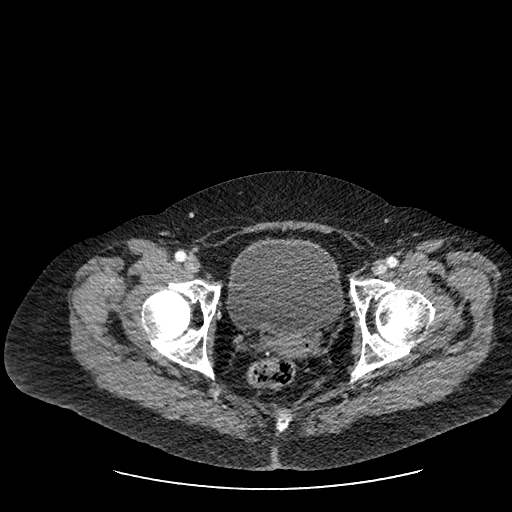 Lower abdomen | CT slice

Urinary bladder at 226,242,342,337.